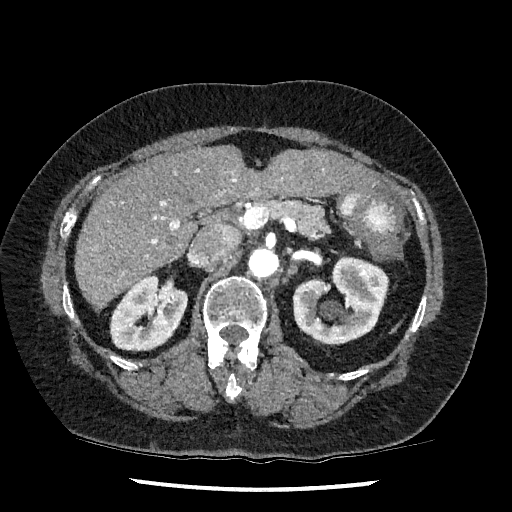 CT, Abdomen
Liver: bounding box 76,145,377,309.
Kidney: bounding box 293,258,387,343; 111,276,187,350.